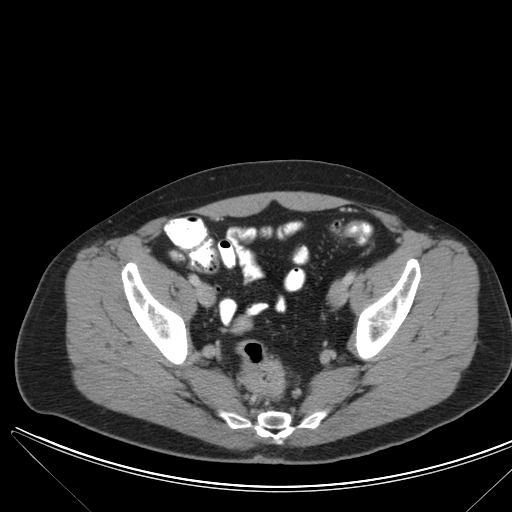
Computed tomography | 512x512 px
<segmentation>
  <colon_tumor>rect(240, 361, 283, 396)</colon_tumor>
</segmentation>